Slice 145/226 | CT image | Chest 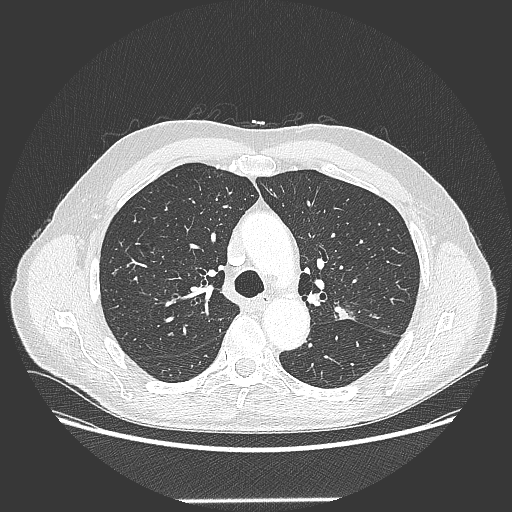
The lung tumor is at bbox(334, 306, 357, 321).